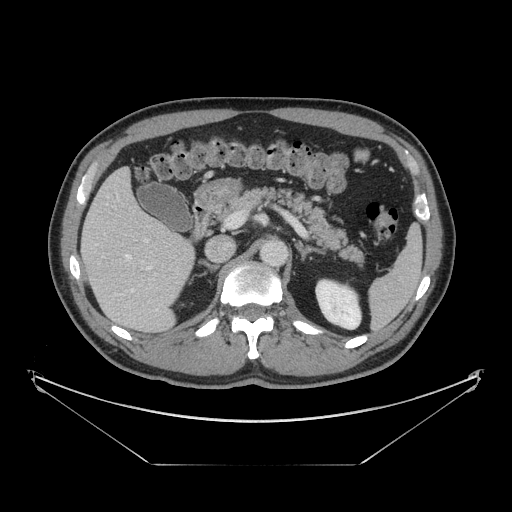
512x512 px | Computed tomography
pancreas: box=[219, 187, 364, 264]